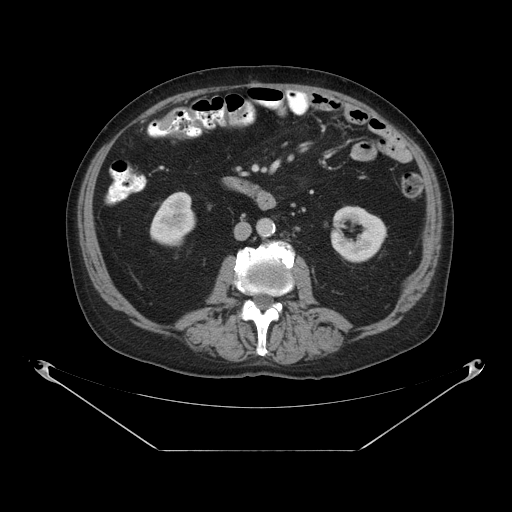
CT image
Colon tumor: box(166, 131, 189, 138); box(159, 113, 173, 129).